FLAIR MR.
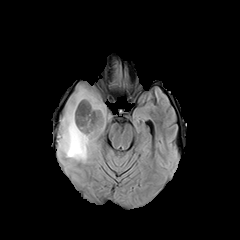
T1-weighted magnetic resonance.
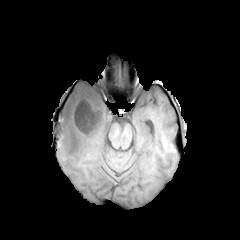
Post-contrast T1-weighted MR.
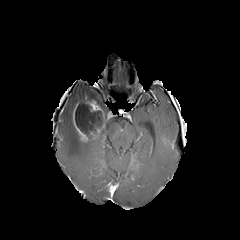
T2-weighted magnetic resonance.
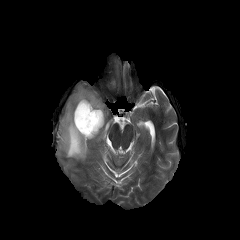
{"enhancing_tumor": ["box=[74, 124, 87, 139]", "box=[87, 100, 103, 112]"], "edema": ["box=[58, 86, 109, 167]"], "non-enhancing_tumor_core": ["box=[72, 95, 104, 137]"]}